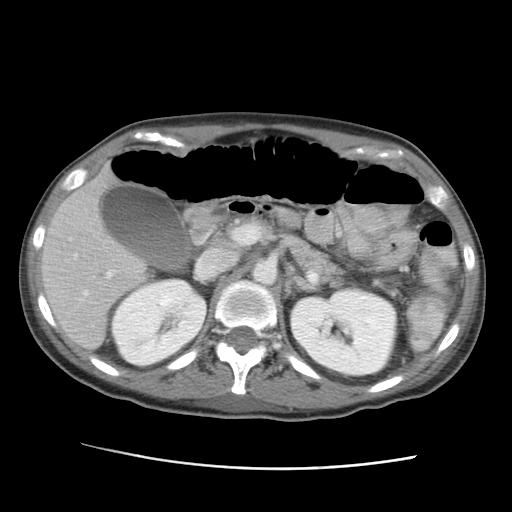
CT
{"kidney": ["291,289,396,374", "113,280,205,364"], "liver": ["42,163,146,348"]}